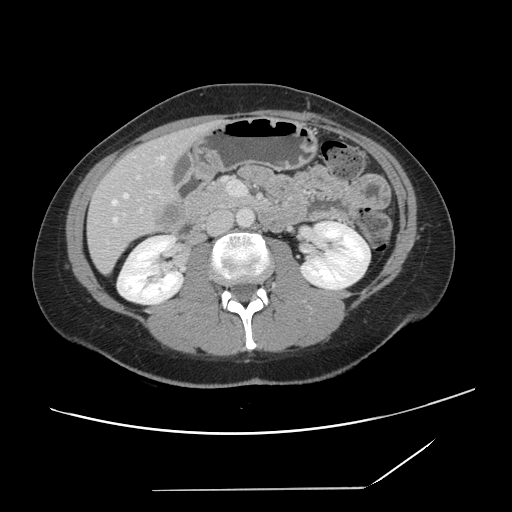

Abdomen | 512x512 | Computed tomography
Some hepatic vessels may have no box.
{
  "liver_tumor": [
    "(157,201,184,228)"
  ],
  "hepatic_vessel": [
    "(157,156,164,164)",
    "(112,200,116,204)",
    "(137,176,139,178)",
    "(124,194,127,197)",
    "(113,217,116,222)",
    "(107,241,108,242)",
    "(139,209,141,211)",
    "(151,191,155,193)"
  ]
}